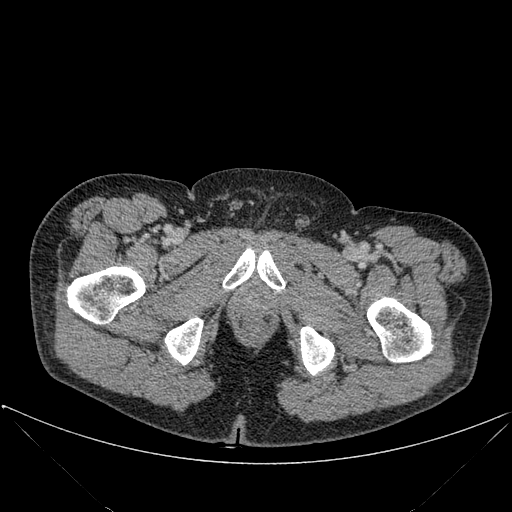
CT scan slice

Bone: (165,318,202,364), (67,266,145,323), (223,248,285,291), (367,297,432,362), (300,326,334,375).